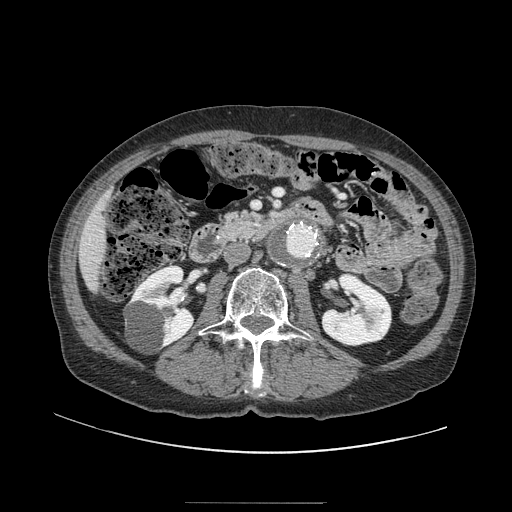 Computed tomography; Abdomen
Pancreas at rect(222, 210, 263, 241).